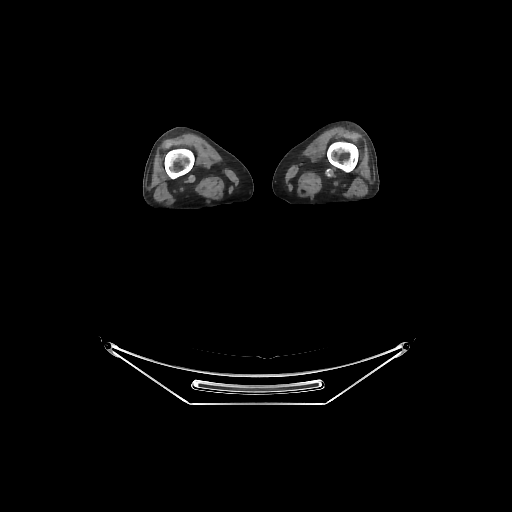
CT image

bone:
  - [165,149,194,178]
  - [327,142,358,172]